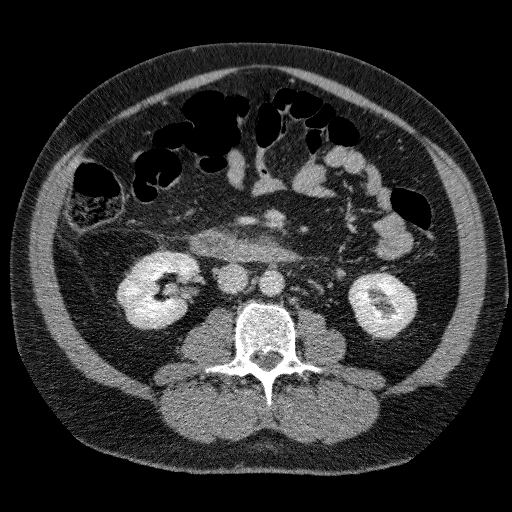
512x512 px; CT scan slice; Abdomen
2 kidney regions appear at [119, 252, 197, 327], [350, 274, 415, 335].